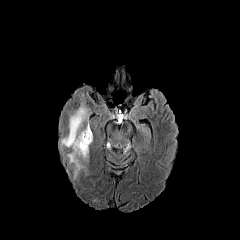
FLAIR MRI.
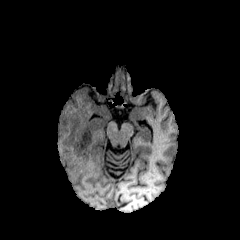
Same slice, T1-weighted MR.
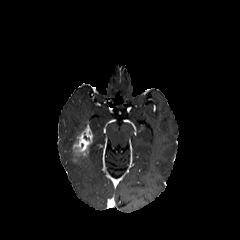
Post-contrast T1-weighted magnetic resonance.
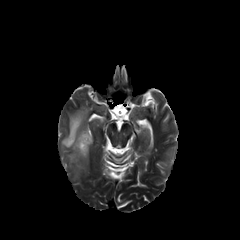
T2-weighted magnetic resonance of the same slice.
The edema is at 59, 102, 91, 179. The enhancing tumor appears at 73, 124, 93, 156.